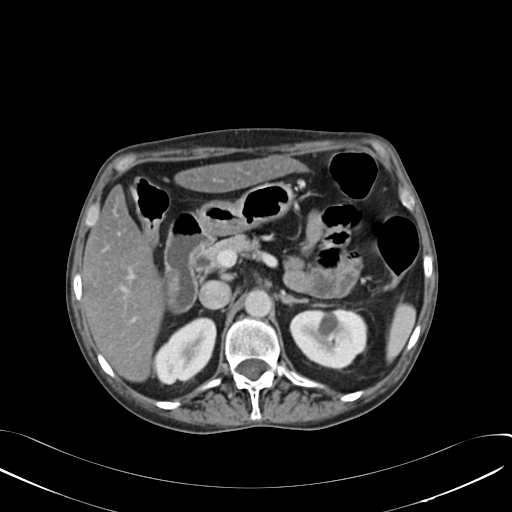
CT scan slice.

<segmentation>
  <kidney>(156, 319, 215, 383), (291, 311, 364, 367)</kidney>
  <liver>(82, 184, 164, 379), (177, 155, 307, 191)</liver>
</segmentation>